Abdomen | Field of view 415 mm wide, 1.50 mm slice spacing | Image size 512x512 | Slice 99/121 | Computed tomography

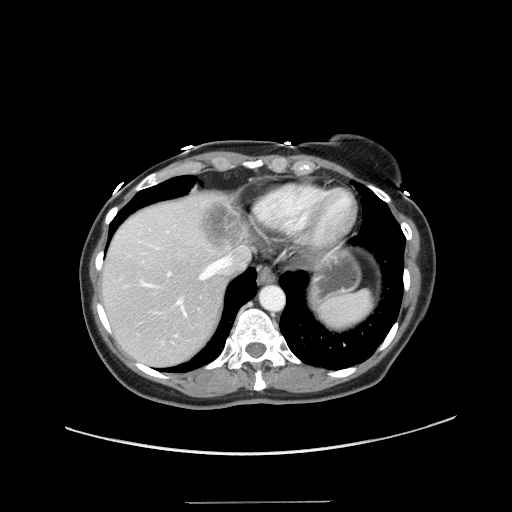
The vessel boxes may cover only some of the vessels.
Segmented structures:
* liver tumor: 198,198,245,250
* hepatic vessel: 168,272,170,275; 175,300,186,315; 199,254,233,279; 238,246,245,249; 141,282,153,286